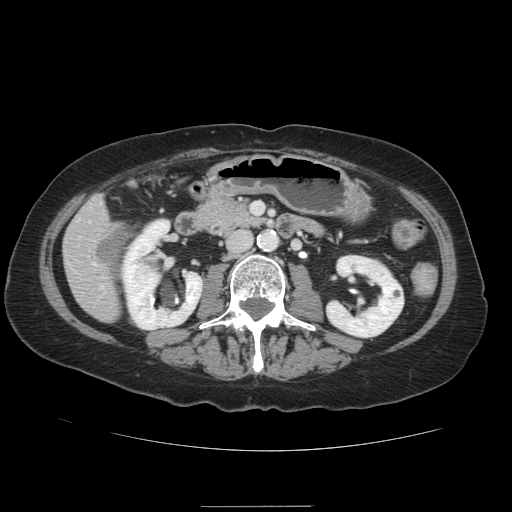
512x512 px | CT image | Abdomen

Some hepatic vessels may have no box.
Annotated regions:
- liver tumor: {"x1": 97, "y1": 225, "x2": 131, "y2": 271}
- hepatic vessel: {"x1": 100, "y1": 287, "x2": 101, "y2": 288}